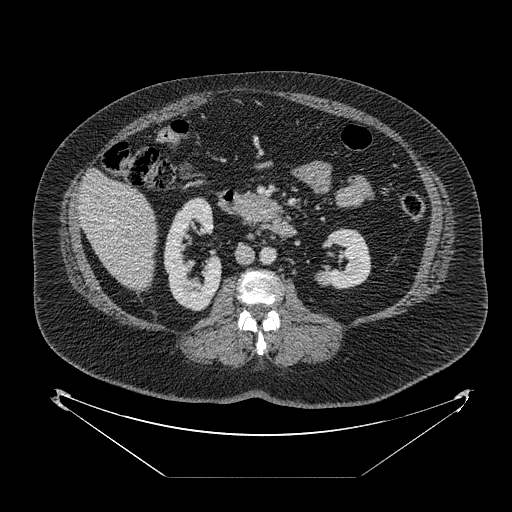

CT, Abdomen
<segmentation>
  <pancreatic_tumor>(left=249, top=198, right=273, bottom=216)</pancreatic_tumor>
  <pancreas>(left=233, top=193, right=280, bottom=223)</pancreas>
</segmentation>